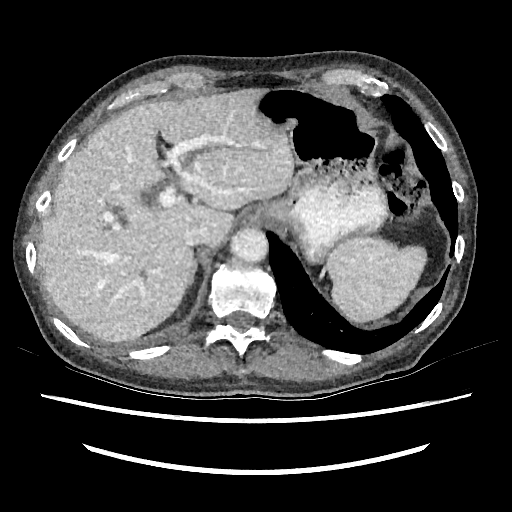
Computed tomography | 512x512 px
The liver is located at bbox=[37, 89, 292, 341].